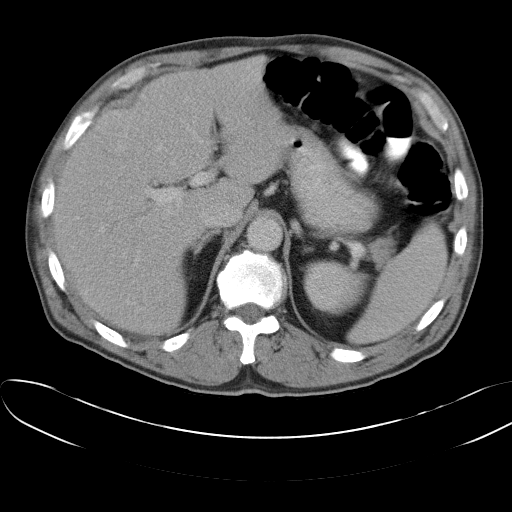

CT scan slice
Spleen at x1=351 y1=225 x2=446 y2=342.